FLAIR MR image.
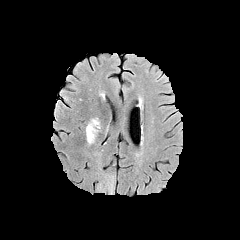
T1-weighted magnetic resonance.
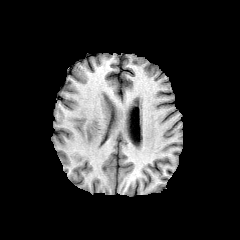
Post-contrast T1-weighted MR image.
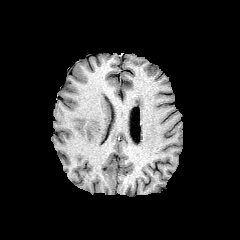
T2-weighted MR image.
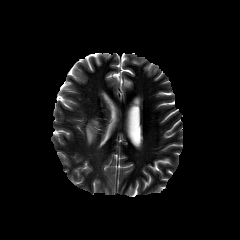
Image size 240x240; Brain
The edema appears at [86,118,100,144].